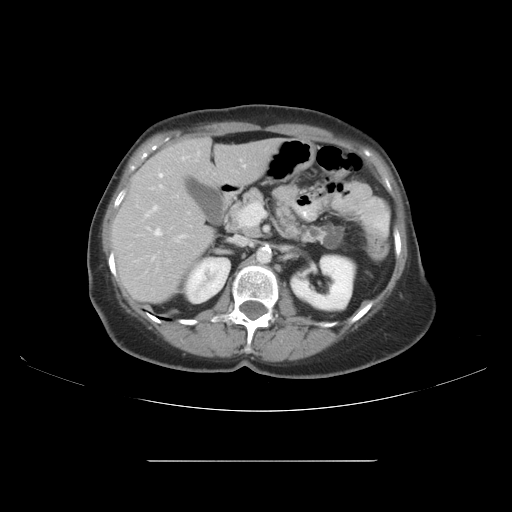

CT image.

The pancreatic tumor lies within box=[324, 227, 343, 248]. 3 pancreas regions appear at box=[274, 203, 337, 246]; box=[327, 231, 344, 249]; box=[225, 188, 266, 238].